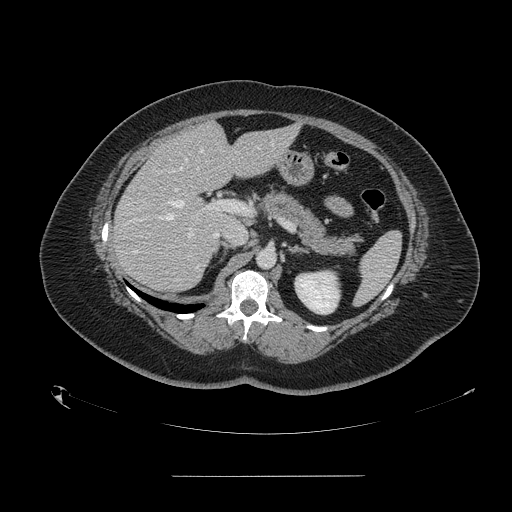
512x512, CT scan slice
Segmented structures:
- spleen: region(354, 232, 401, 306)